CT, Liver
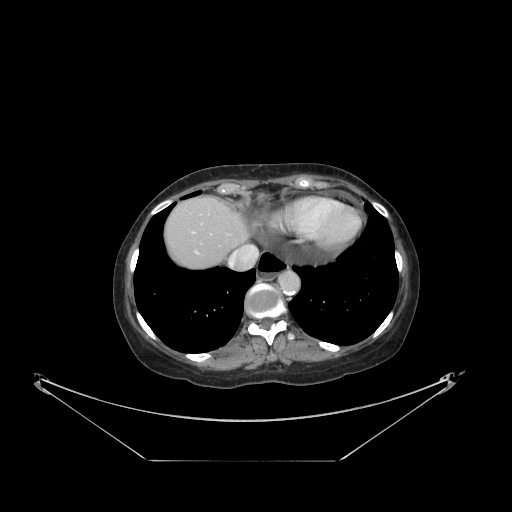 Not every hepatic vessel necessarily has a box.
2 hepatic vessel regions are located at x1=207 y1=213 x2=209 y2=214, x1=228 y1=244 x2=259 y2=267.